Hippocampus | MR | Slice 9 of 36 | 36x47 px

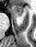 The anterior hippocampus is bounded by (12,6,24,15).